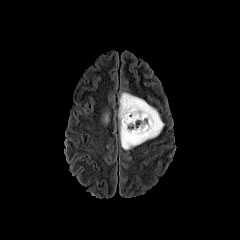
FLAIR MR.
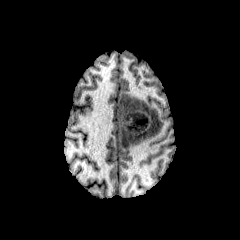
T1-weighted magnetic resonance of the same slice.
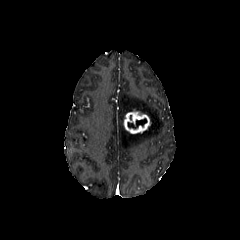
Post-contrast T1-weighted MRI of the same slice.
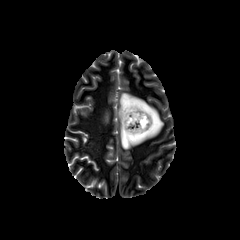
Same slice, T2-weighted MR.
Head
* edema: (118,93,164,149)
* non-enhancing tumor core: (128,118,146,129)
* enhancing tumor: (123,108,151,134)